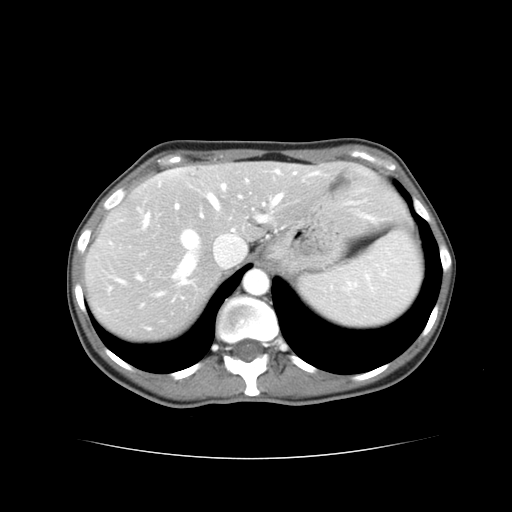

CT scan slice; Image size 512x512

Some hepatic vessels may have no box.
7 hepatic vessel regions are bounded by left=176, top=205, right=178, bottom=208; left=273, top=196, right=280, bottom=203; left=209, top=196, right=218, bottom=207; left=174, top=256, right=194, bottom=283; left=183, top=231, right=197, bottom=248; left=259, top=217, right=266, bottom=221; left=144, top=215, right=149, bottom=225. The liver tumor appears at left=329, top=175, right=351, bottom=191.